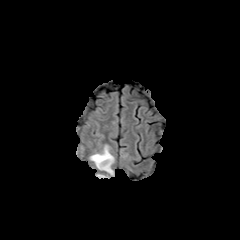
FLAIR MR image.
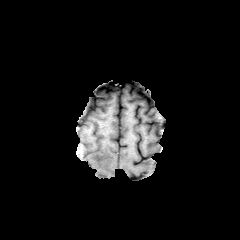
Same slice, T1-weighted magnetic resonance.
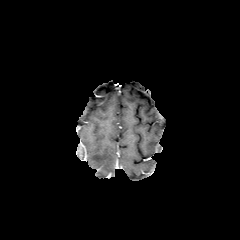
Post-contrast T1-weighted MR.
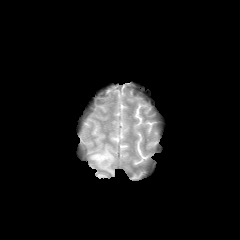
Same slice, T2-weighted MRI.
The edema appears at 90:145:114:177.